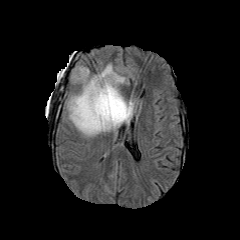
FLAIR magnetic resonance.
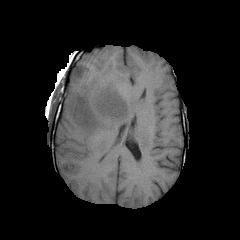
T1-weighted MR image of the same slice.
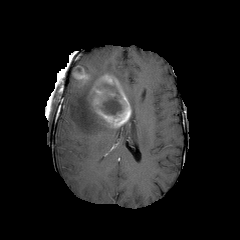
Post-contrast T1-weighted MR image of the same slice.
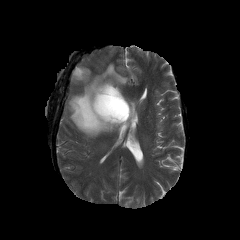
T2-weighted magnetic resonance.
Image size 240x240. Brain.
edema:
  - (67, 63, 128, 137)
  - (126, 98, 135, 125)
enhancing_tumor:
  - (89, 74, 131, 127)
  - (73, 66, 89, 82)
non-enhancing_tumor_core:
  - (101, 97, 122, 114)
  - (98, 82, 119, 94)